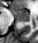

Hippocampus; Magnetic resonance
Posterior hippocampus: bounding box region(18, 20, 28, 22).
Anterior hippocampus: bounding box region(11, 9, 29, 19).